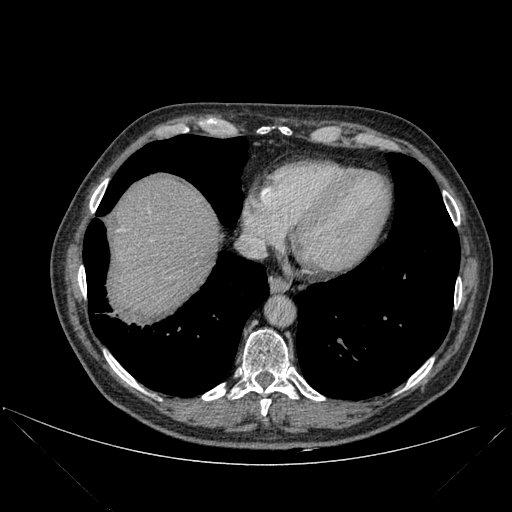

CT; 512x512 px
The liver is at x1=107 y1=178 x2=223 y2=319. 9 bone regions are located at x1=454 y1=278 x2=461 y2=307, x1=202 y1=383 x2=225 y2=400, x1=78 y1=266 x2=86 y2=296, x1=231 y1=330 x2=324 y2=400, x1=104 y1=353 x2=142 y2=390, x1=90 y1=179 x2=107 y2=212, x1=443 y1=191 x2=459 y2=225, x1=260 y1=399 x2=270 y2=415, x1=405 y1=358 x2=433 y2=388. 2 lung regions are located at x1=297 y1=153 x2=459 y2=399, x1=83 y1=134 x2=268 y2=396.